Slice index 30 | CT | 512x512 px

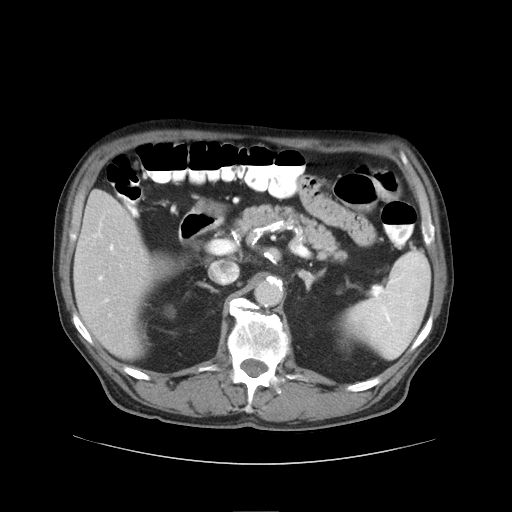 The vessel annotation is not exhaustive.
Annotated regions:
• hepatic vessel: box(108, 245, 113, 251); box(100, 223, 101, 226); box(94, 231, 101, 236)